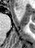
MRI slice
Anterior hippocampus: box(16, 6, 18, 9).